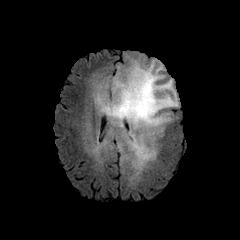
FLAIR magnetic resonance.
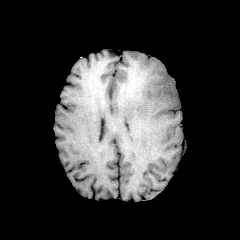
Same slice, T1-weighted MR image.
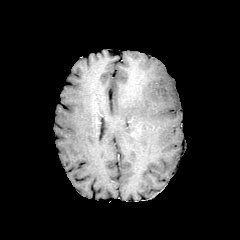
Same slice, post-contrast T1-weighted MR image.
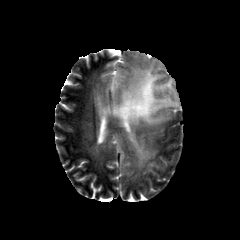
T2-weighted MR image.
Brain
Edema: bounding box left=97, top=60, right=178, bottom=166.
Non-enhancing tumor core: bounding box left=121, top=99, right=133, bottom=107; left=124, top=63, right=151, bottom=96.